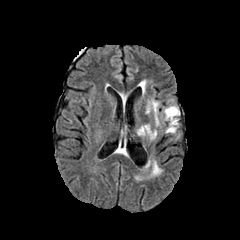
FLAIR MR image.
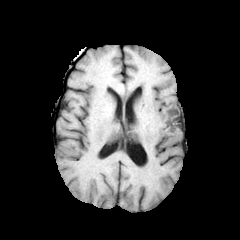
Same slice, T1-weighted MRI.
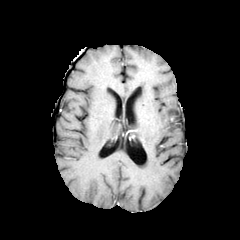
Post-contrast T1-weighted magnetic resonance of the same slice.
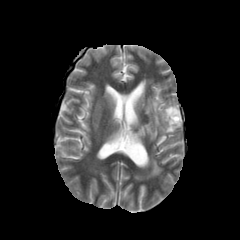
T2-weighted MRI.
Head
3 edema regions are bounded by {"x1": 148, "y1": 160, "x2": 161, "y2": 175}, {"x1": 138, "y1": 99, "x2": 179, "y2": 139}, {"x1": 139, "y1": 80, "x2": 146, "y2": 96}. The non-enhancing tumor core lies within {"x1": 168, "y1": 108, "x2": 178, "y2": 121}.